Slice index 68.
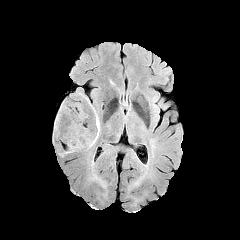
FLAIR MRI.
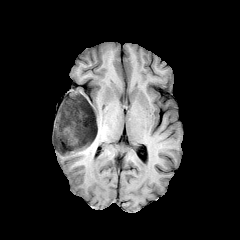
Same slice, T1-weighted MR.
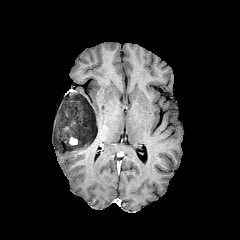
Post-contrast T1-weighted magnetic resonance.
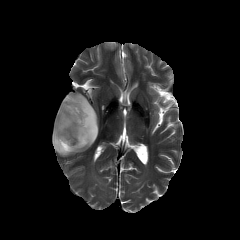
T2-weighted MR image.
Edema: bounding box bbox=[54, 141, 74, 156]; bbox=[90, 104, 98, 137].
Enhancing tumor: bounding box bbox=[68, 137, 77, 145].
Non-enhancing tumor core: bounding box bbox=[54, 94, 97, 151].